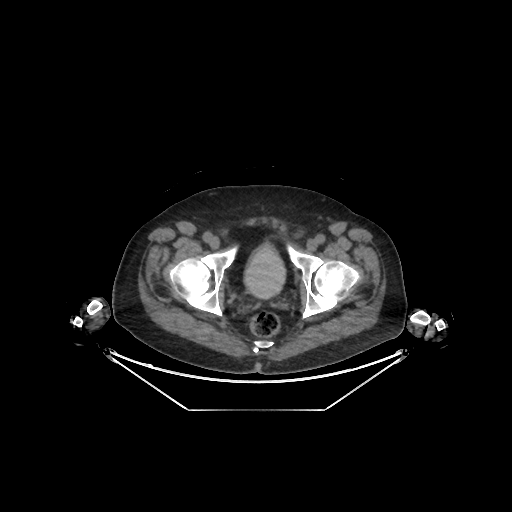 Pelvis, Computed tomography
Segmented structures:
• urinary bladder: (left=244, top=242, right=285, bottom=297)